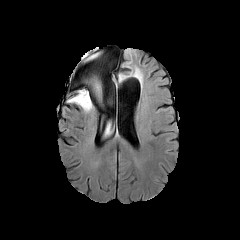
FLAIR MRI.
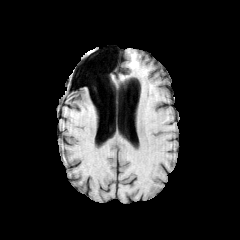
T1-weighted magnetic resonance of the same slice.
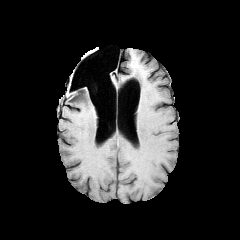
Post-contrast T1-weighted MRI of the same slice.
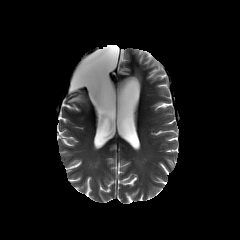
T2-weighted MRI of the same slice.
Brain, Image size 240x240
{"edema": ["l=70, t=74, r=105, b=111"]}